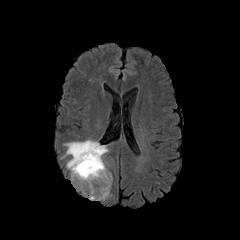
FLAIR MR.
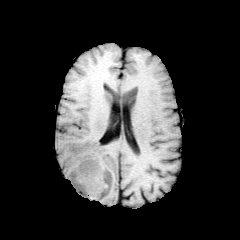
T1-weighted MRI.
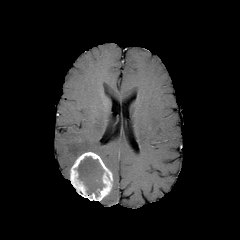
Post-contrast T1-weighted MR.
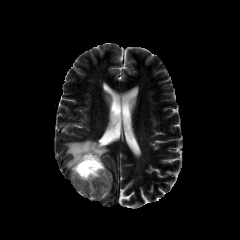
T2-weighted MR.
240x240.
non-enhancing tumor core: 76:156:104:194 | edema: 63:139:109:169 | enhancing tumor: 70:152:112:200